FLAIR MRI.
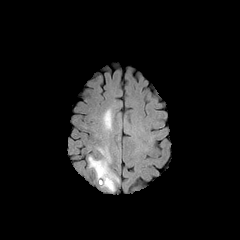
T1-weighted MR image.
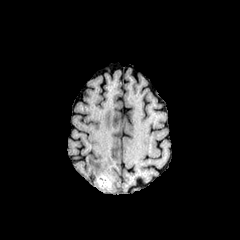
Post-contrast T1-weighted MR.
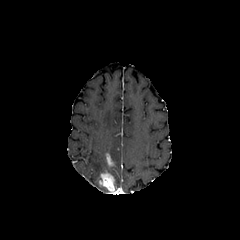
T2-weighted MR image.
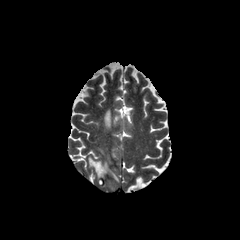
Brain
Annotated regions:
• edema: bbox(100, 108, 113, 131); bbox(97, 147, 107, 156); bbox(88, 156, 108, 170)
• enhancing tumor: bbox(98, 169, 116, 191); bbox(105, 153, 113, 166)